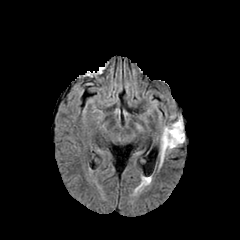
FLAIR magnetic resonance.
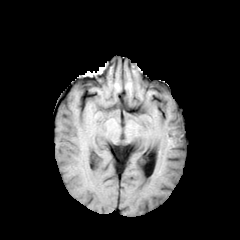
T1-weighted MR of the same slice.
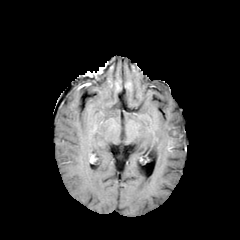
Post-contrast T1-weighted magnetic resonance.
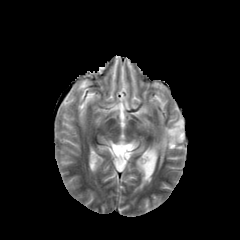
T2-weighted MR of the same slice.
Head
Edema — 160, 116, 184, 163.